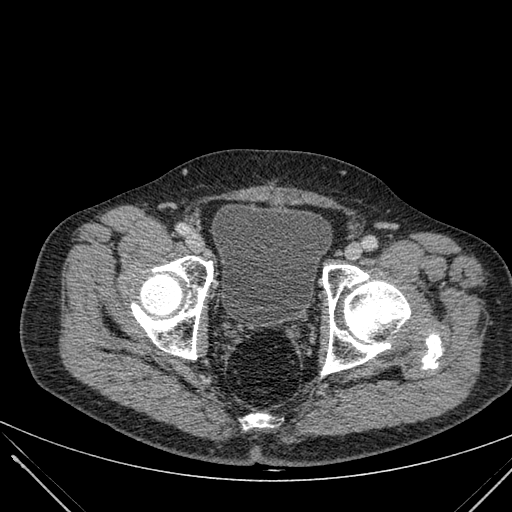

CT scan slice | Pelvis
Urinary bladder = (left=211, top=205, right=331, bottom=324).